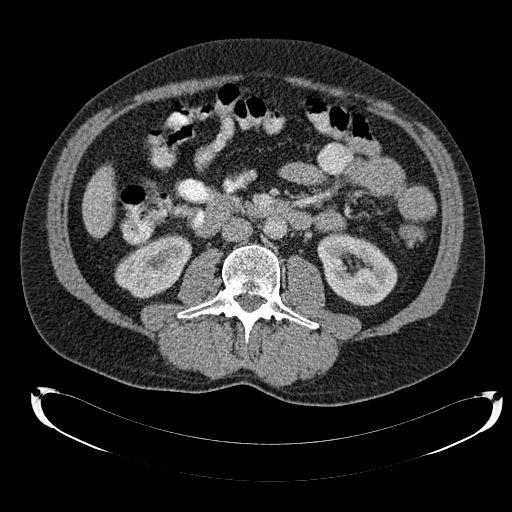
CT slice | Liver | 512x512 px
The liver lies within left=83, top=168, right=113, bottom=237. 2 kidney regions are bounded by left=318, top=235, right=396, bottom=305; left=116, top=236, right=190, bottom=297.